512x512, CT scan slice, Abdomen, Field of view 335 mm wide, 1.00 mm slice spacing
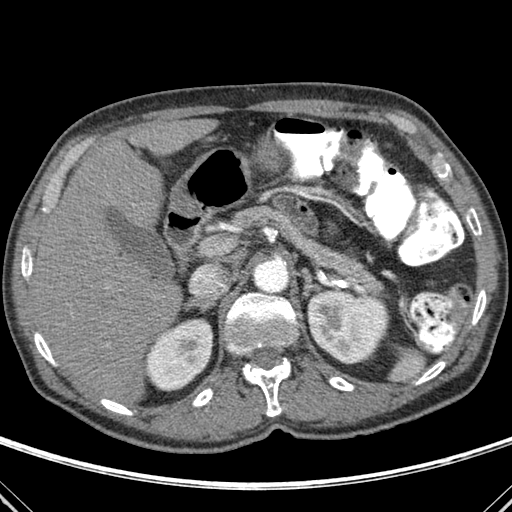

{"bone": ["l=472, t=290, r=486, b=324", "l=416, t=361, r=445, b=384", "l=192, t=388, r=212, b=406", "l=243, t=358, r=290, b=416", "l=329, t=377, r=353, b=390", "l=34, t=332, r=55, b=365", "l=466, t=208, r=481, b=235", "l=226, t=292, r=297, b=354", "l=439, t=163, r=450, b=177", "l=21, t=248, r=32, b=277", "l=101, t=399, r=132, b=415"], "liver": ["l=128, t=119, r=218, b=153", "l=170, t=191, r=183, b=211", "l=33, t=141, r=182, b=402"], "kidney": ["l=147, t=321, r=211, b=389", "l=308, t=292, r=385, b=362"]}